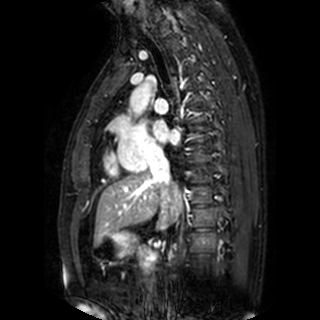 Heart, Image size 320x320, Magnetic resonance

* left atrium: <bbox>152, 120, 178, 143</bbox>